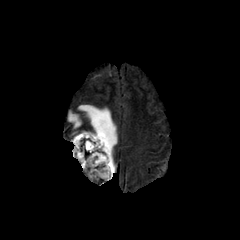
FLAIR MRI.
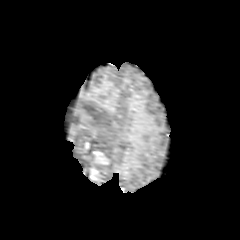
T1-weighted MRI of the same slice.
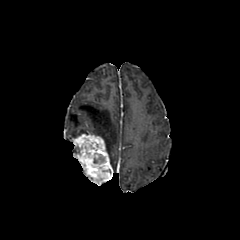
Post-contrast T1-weighted MR image.
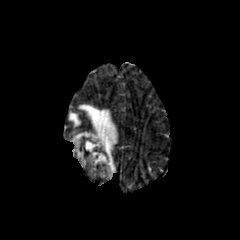
T2-weighted MR.
240x240. Brain.
Enhancing tumor — <box>70,131,113,184</box>.
Edema — <box>78,105,117,172</box>, <box>69,112,81,128</box>.